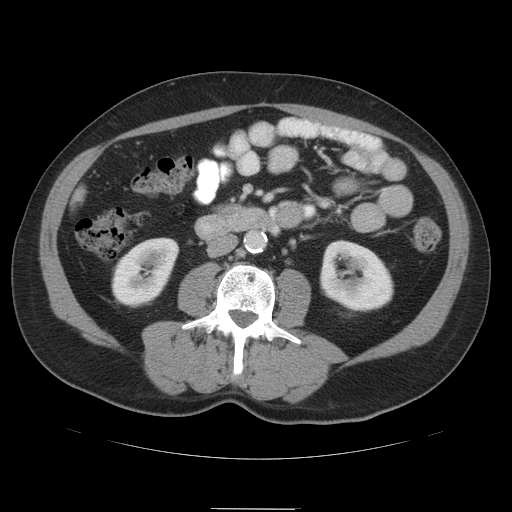

CT image; Abdomen

pancreas:
  - [214,203,258,231]